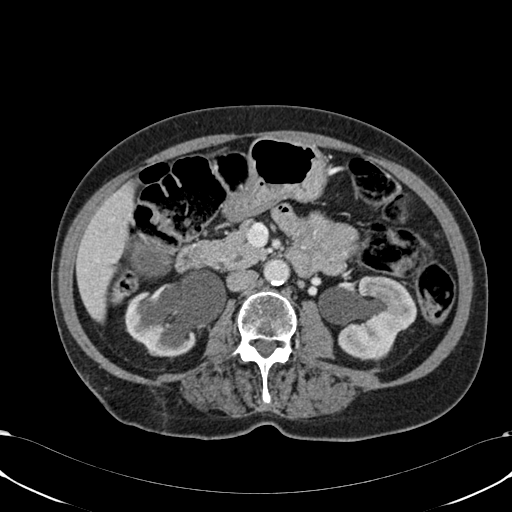 CT image
Liver: (x1=75, y1=183, x2=133, y2=319).
Kidney: (x1=339, y1=277, x2=416, y2=358), (x1=126, y1=291, x2=227, y2=355).